FLAIR magnetic resonance.
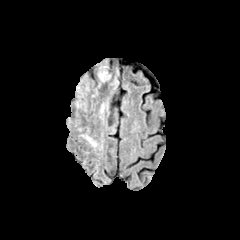
T1-weighted MR image.
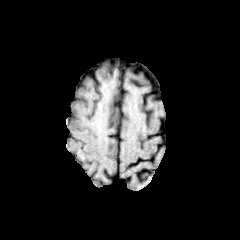
Post-contrast T1-weighted MRI.
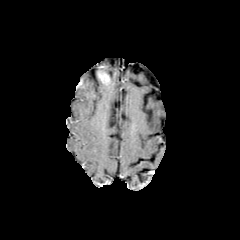
T2-weighted MRI.
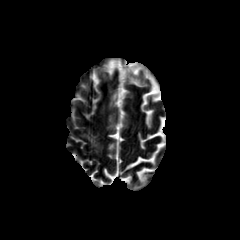
Edema at (x1=85, y1=135, x2=97, y2=147).